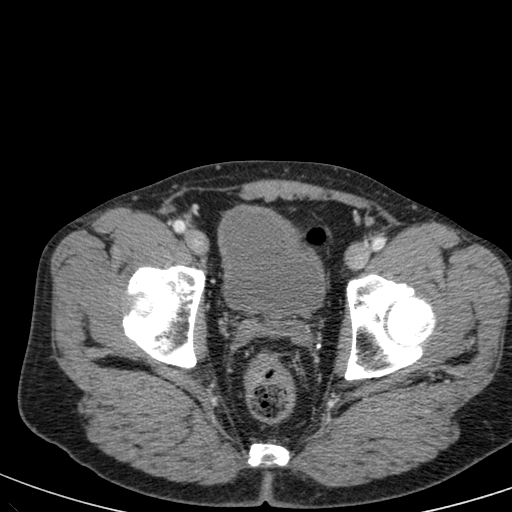
CT scan slice. Pelvis.

urinary_bladder:
  - box=[219, 205, 323, 318]